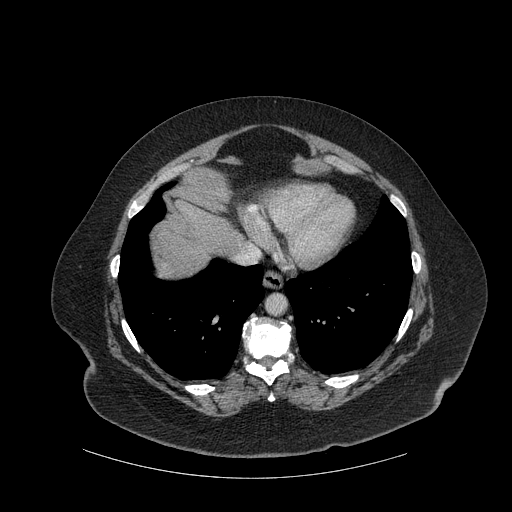 CT image. Abdomen.
{"bone": ["[122, 320, 139, 351]", "[185, 384, 214, 395]", "[243, 318, 290, 358]", "[111, 255, 119, 276]", "[246, 360, 288, 384]", "[325, 375, 357, 387]", "[412, 252, 420, 272]", "[128, 201, 142, 217]", "[397, 309, 412, 340]", "[391, 195, 406, 215]"], "liver": ["[154, 200, 243, 278]"], "lung": ["[118, 182, 263, 379]", "[285, 195, 412, 373]"]}